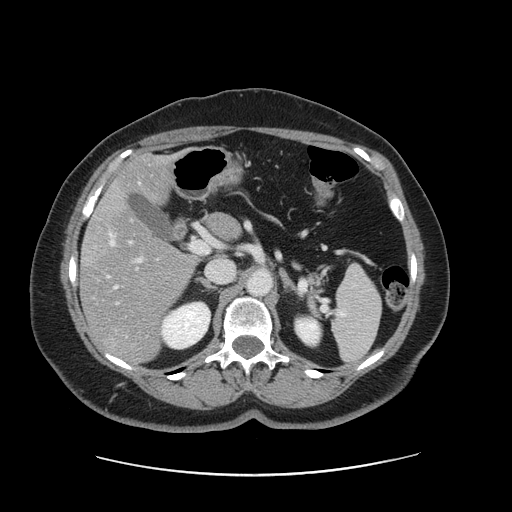 Liver; CT

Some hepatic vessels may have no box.
hepatic_vessel:
  - [110,232,114,245]
  - [135,258,142,262]
  - [129,241,132,243]
  - [114,285,117,288]
  - [107,276,109,277]